Slice 126/155; Field of view 240x240 mm
FLAIR MRI.
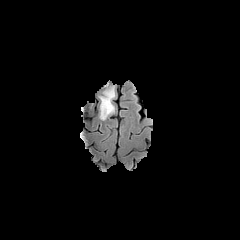
T1-weighted MR image.
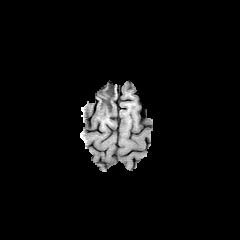
Post-contrast T1-weighted MR.
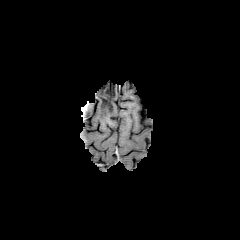
T2-weighted MR image.
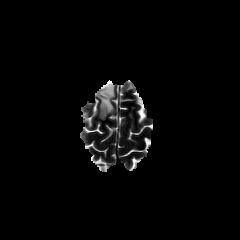
Findings:
• non-enhancing tumor core: 104 104 115 115, 98 85 114 107
• edema: 96 96 107 119, 108 88 115 109